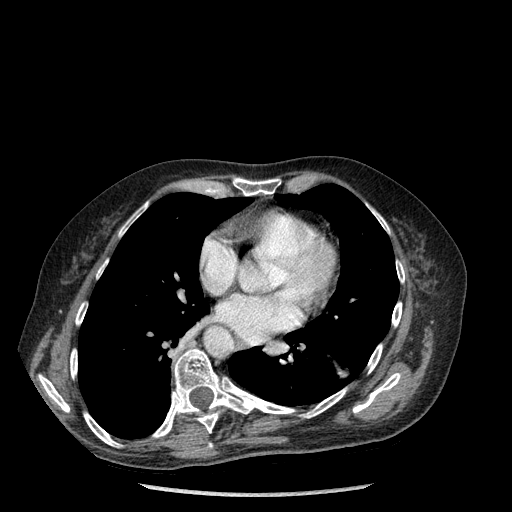
Chest. CT image.

Bone: region(233, 178, 280, 195); region(370, 208, 389, 233); region(298, 388, 346, 418); region(118, 201, 148, 236); region(392, 302, 401, 327); region(75, 302, 87, 325); region(38, 374, 69, 412); region(152, 348, 294, 437); region(96, 259, 108, 277); region(353, 373, 400, 413); region(396, 260, 404, 282); region(84, 412, 121, 447); region(368, 344, 382, 373); region(70, 349, 77, 378).
Lung: region(78, 192, 250, 438); region(229, 184, 399, 405).